Liver; Computed tomography

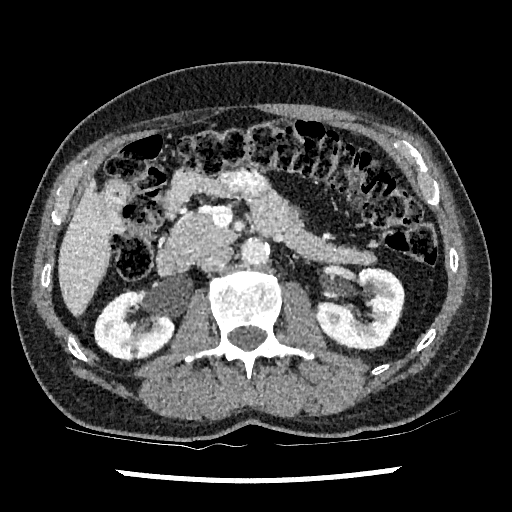
Kidney: (left=318, top=269, right=403, bottom=348), (left=95, top=292, right=173, bottom=358).
Liver: (left=60, top=178, right=109, bottom=316).